Slice index 54, CT slice, Liver
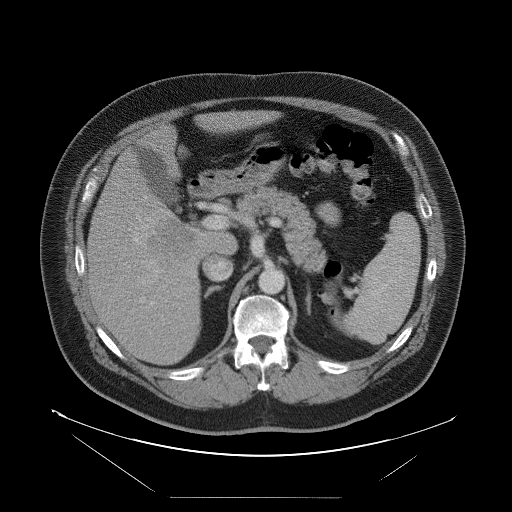 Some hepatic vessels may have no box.
hepatic vessel: [153,270,158,277], [138,276,150,284], [144,260,154,268], [162,315,163,319], [141,227,142,228], [140,297,144,302], [134,238,139,243], [144,232,147,236], [164,285,165,286] | liver tumor: [149,219,197,260]